Computed tomography. Head. 512x512. Slice 514 of 560.
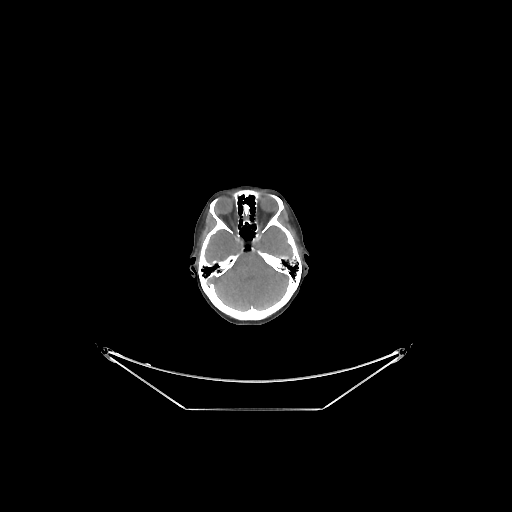

Brain = region(204, 225, 296, 311).